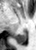 MR image, 36x50 px
Segmented structures:
- posterior hippocampus: {"x1": 15, "y1": 31, "x2": 27, "y2": 43}